512x512 px; CT

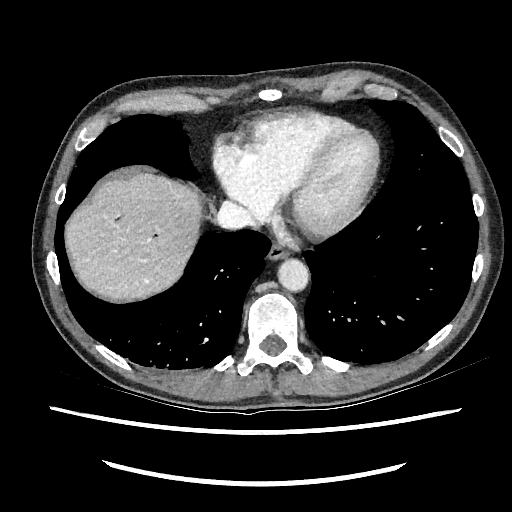

• liver: <bbox>67, 174, 201, 299</bbox>